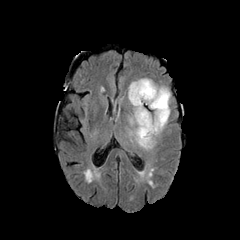
FLAIR MR.
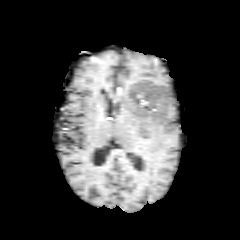
T1-weighted MR of the same slice.
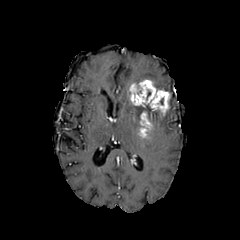
Same slice, post-contrast T1-weighted MR image.
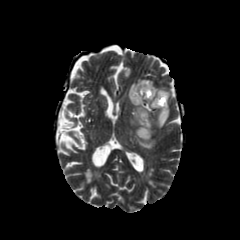
T2-weighted MR.
Brain. 240x240 px.
* enhancing tumor: <box>130,80,169,114</box>, <box>141,112,150,124</box>
* edema: <box>152,81,170,94</box>, <box>128,78,170,149</box>